Medial temporal lobe; Image width 35 mm; MR image; 35x53 px
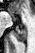 Annotated regions:
• posterior hippocampus: <bbox>14, 28, 25, 42</bbox>
• anterior hippocampus: <bbox>14, 19, 15, 20</bbox>